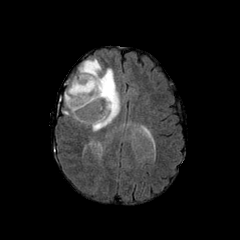
FLAIR MRI.
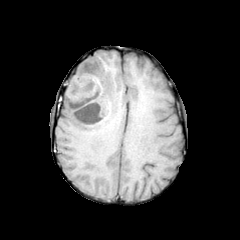
Same slice, T1-weighted MR.
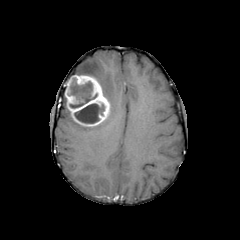
Post-contrast T1-weighted MR.
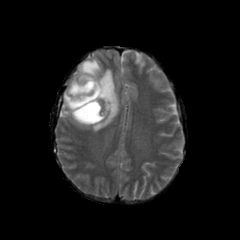
T2-weighted MR.
Head
2 edema regions appear at x1=77, y1=59, x2=119, y2=131; x1=63, y1=98, x2=70, y2=116. The enhancing tumor is bounded by x1=65, y1=75, x2=109, y2=126. 2 non-enhancing tumor core regions are located at x1=69, y1=77, x2=97, y2=108; x1=74, y1=103, x2=105, y2=123.